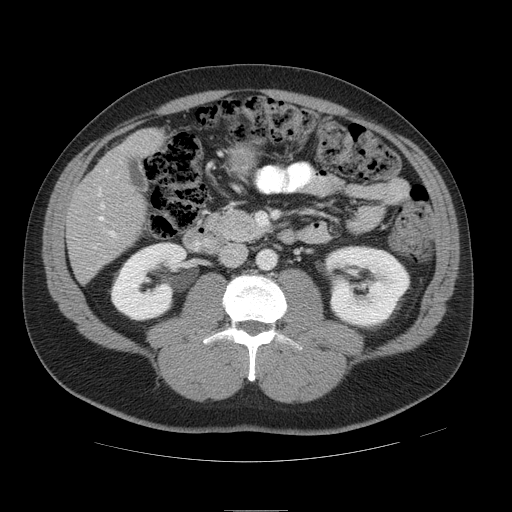 Computed tomography

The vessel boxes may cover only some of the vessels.
<segmentation>
  <hepatic_vessel>bbox=[98, 188, 101, 196]; bbox=[101, 204, 104, 208]; bbox=[109, 231, 115, 236]; bbox=[99, 216, 103, 220]</hepatic_vessel>
</segmentation>